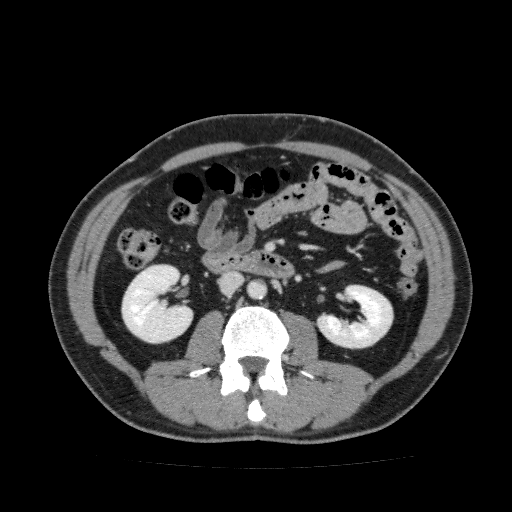 Computed tomography, Abdomen, 512x512

2 kidney regions appear at l=318, t=285, r=392, b=347; l=122, t=265, r=192, b=342.